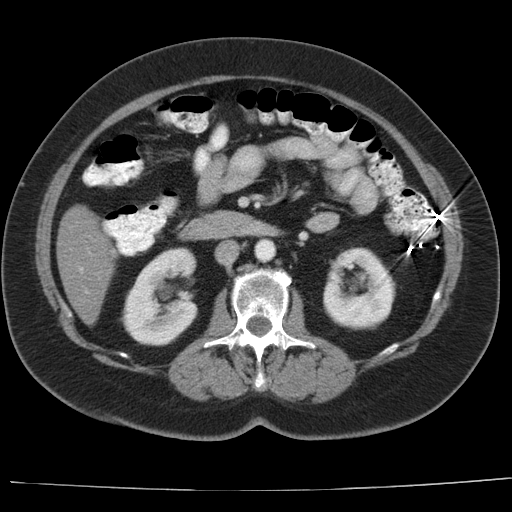 Abdomen | Computed tomography

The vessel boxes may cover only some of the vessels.
<segmentation>
  <hepatic_vessel>l=80, t=268, r=82, b=271</hepatic_vessel>
</segmentation>